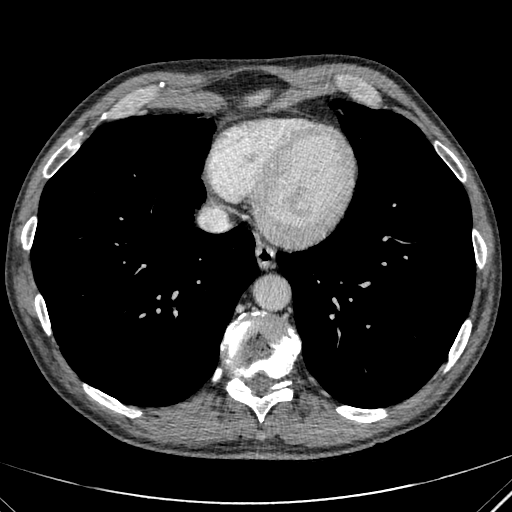
512x512 px, CT slice
The liver is located at 249 90 269 105.